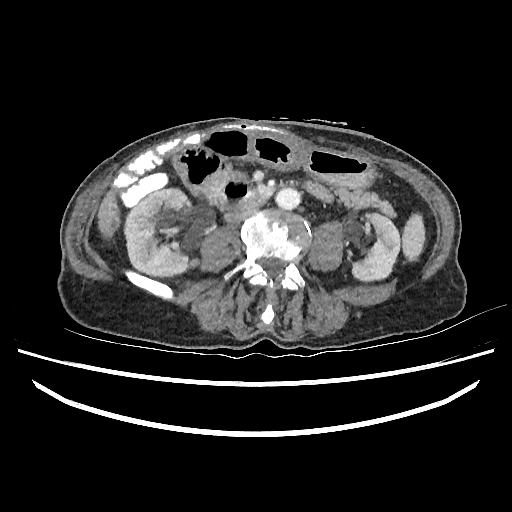

CT slice.

kidney: rect(125, 190, 187, 275); rect(352, 214, 399, 280) | liver: rect(98, 190, 120, 236)